Abdomen. Computed tomography. Slice 93/134. Image width 403 mm.

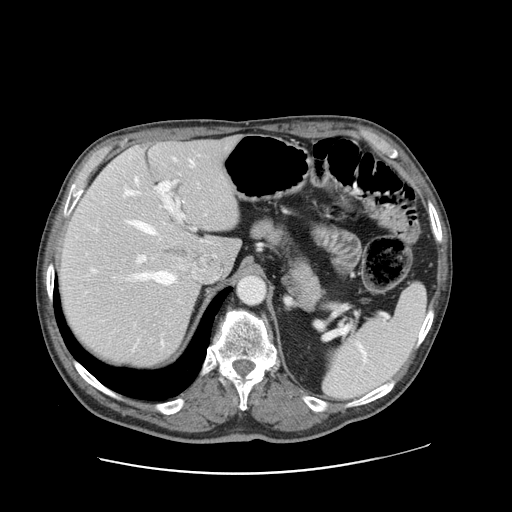 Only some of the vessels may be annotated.
hepatic vessel: (173, 158, 175, 159), (137, 255, 145, 262), (127, 221, 154, 233), (156, 181, 172, 210), (182, 215, 184, 217), (135, 178, 137, 182), (125, 189, 139, 194), (133, 271, 174, 283), (190, 160, 193, 163), (90, 269, 94, 271) | liver tumor: (168, 249, 187, 255)